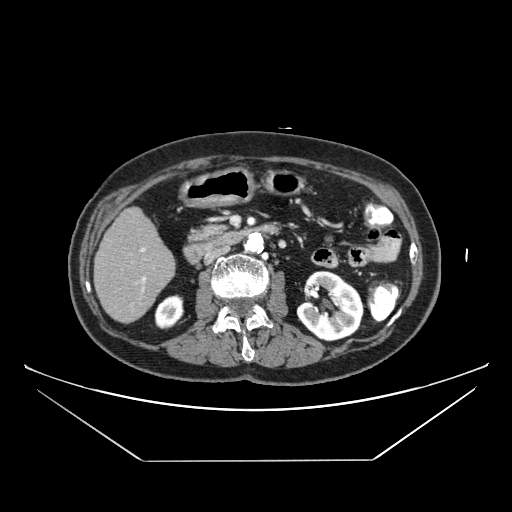 Image size 512x512. CT slice. Findings:
• pancreas: bbox(187, 222, 228, 242)